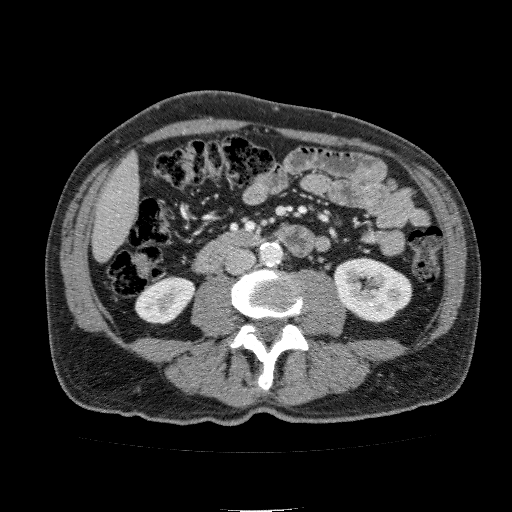

CT, 512x512 px
2 kidney regions are located at [136, 278, 194, 322], [335, 259, 410, 321]. The liver is located at [92, 152, 140, 262].